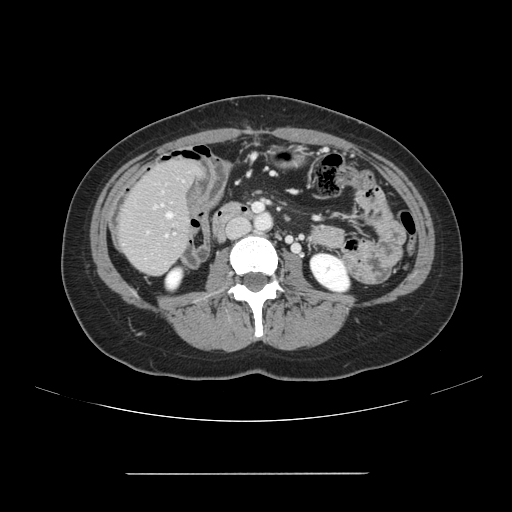

CT. 512x512 px. Liver.
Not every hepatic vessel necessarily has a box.
Segmented structures:
- hepatic vessel: (167,213,172,217)